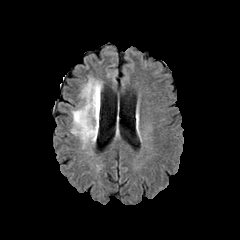
FLAIR magnetic resonance.
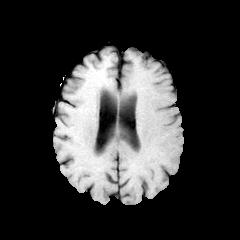
Same slice, T1-weighted MRI.
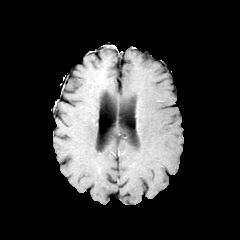
Post-contrast T1-weighted MR.
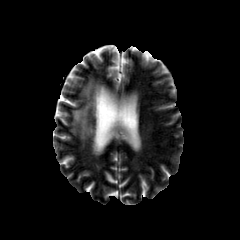
T2-weighted MR image.
Image size 240x240
Edema: bounding box 71:78:102:148.